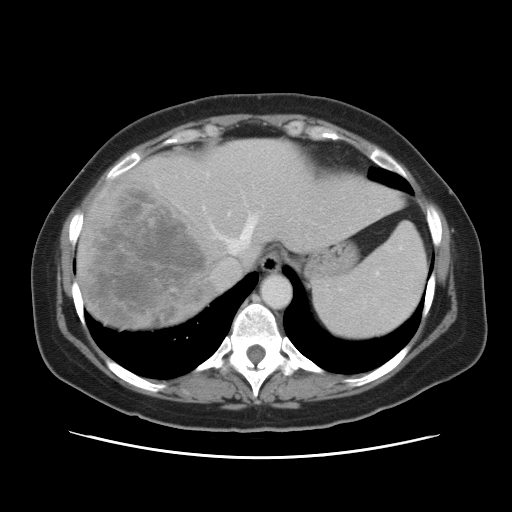
CT scan slice; Abdomen; 512x512 px

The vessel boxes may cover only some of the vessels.
Liver tumor: <bbox>84, 179, 209, 327</bbox>.
Hepatic vessel: <bbox>228, 212, 230, 214</bbox>, <bbox>208, 215, 255, 289</bbox>.